CT slice

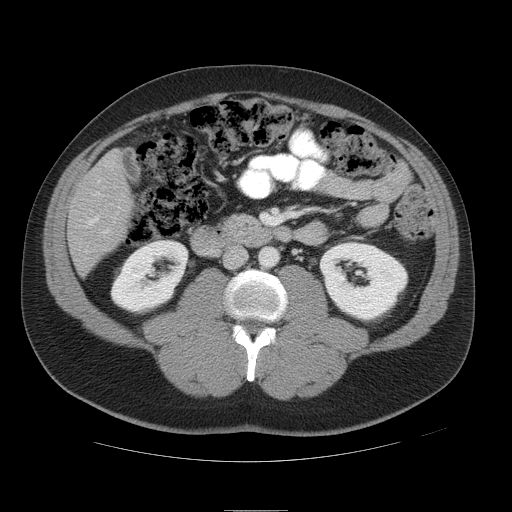
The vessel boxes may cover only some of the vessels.
<segmentation>
  <hepatic_vessel>89,216,98,224; 103,231,107,232; 96,192,99,194</hepatic_vessel>
</segmentation>